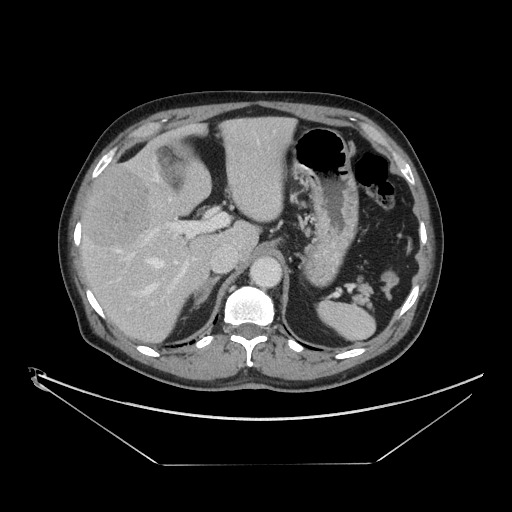 CT image

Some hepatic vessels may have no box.
11 hepatic vessel regions appear at (left=149, top=258, right=163, bottom=267), (left=116, top=249, right=120, bottom=252), (left=169, top=198, right=170, bottom=200), (left=152, top=173, right=158, bottom=180), (left=132, top=292, right=134, bottom=294), (left=144, top=284, right=156, bottom=293), (left=175, top=261, right=177, bottom=263), (left=149, top=228, right=158, bottom=237), (left=193, top=258, right=195, bottom=259), (left=168, top=223, right=176, bottom=231), (left=168, top=263, right=187, bottom=292). The liver tumor lies within (left=83, top=165, right=150, bottom=247).